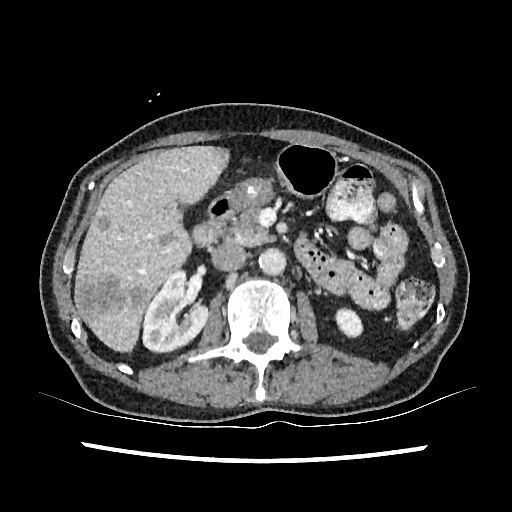 Abdomen | CT image
Segmented structures:
* kidney: [143, 271, 207, 351], [337, 310, 361, 335]
* focal liver lesion: [211, 147, 227, 161], [75, 274, 126, 318], [98, 216, 110, 231], [159, 231, 177, 245], [129, 286, 147, 308]
* liver: [75, 146, 226, 350]